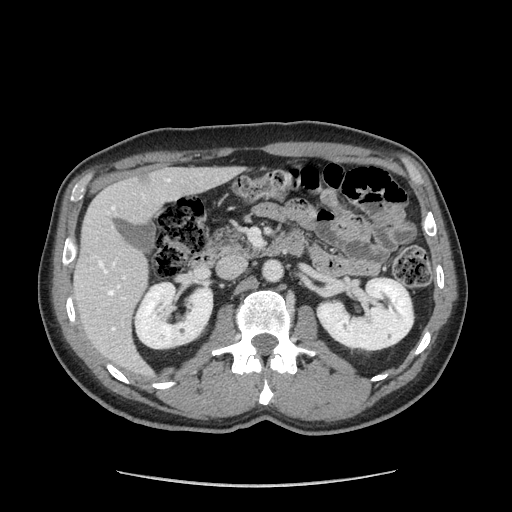

Computed tomography
• pancreas: l=210, t=228, r=254, b=255